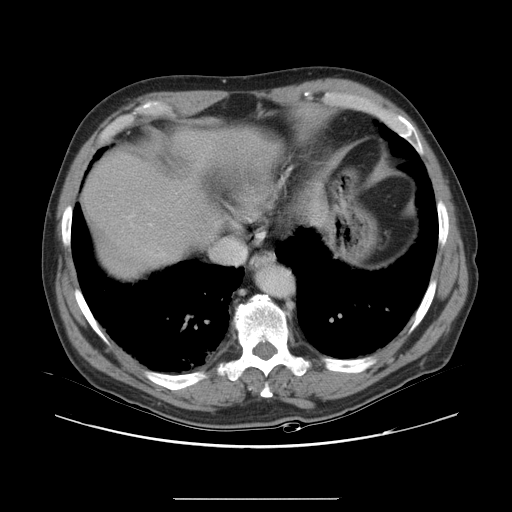 512x512 px. Computed tomography. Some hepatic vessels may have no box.
Segmented structures:
• hepatic vessel: (155,252,163,257), (126,215,133,218)